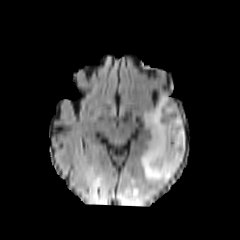
FLAIR MR.
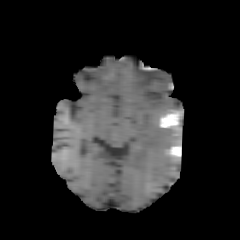
T1-weighted MR image.
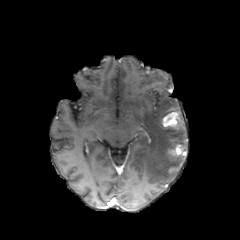
Post-contrast T1-weighted MRI.
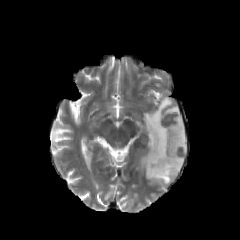
Same slice, T2-weighted magnetic resonance.
Head
Non-enhancing tumor core — bbox=[171, 135, 180, 141].
Edema — bbox=[139, 93, 186, 184].
Enhancing tumor — bbox=[169, 144, 186, 156]; bbox=[162, 111, 179, 129].